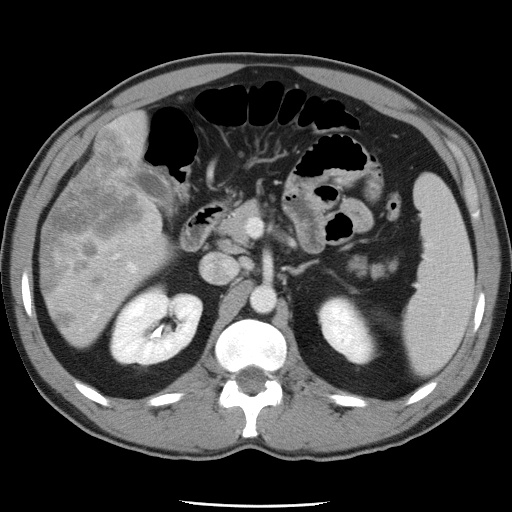
512x512 px, CT scan slice
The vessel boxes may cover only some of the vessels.
hepatic_vessel:
  - (128, 264, 134, 269)
  - (114, 256, 117, 257)